FLAIR MR.
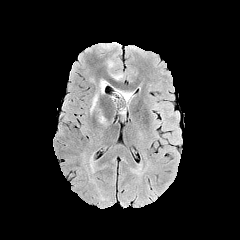
T1-weighted MR.
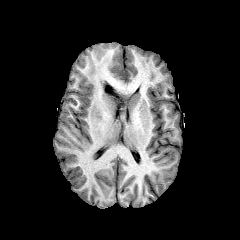
Post-contrast T1-weighted magnetic resonance.
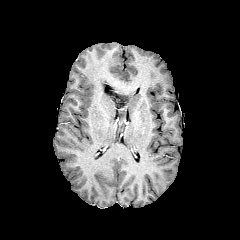
T2-weighted MR.
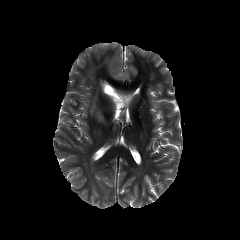
Head, Image size 240x240
non-enhancing tumor core: (116, 95, 127, 107) | edema: (112, 87, 134, 116), (91, 95, 105, 122), (98, 79, 110, 93)